Slice 41/114. Abdomen. Image width 500 mm. CT. 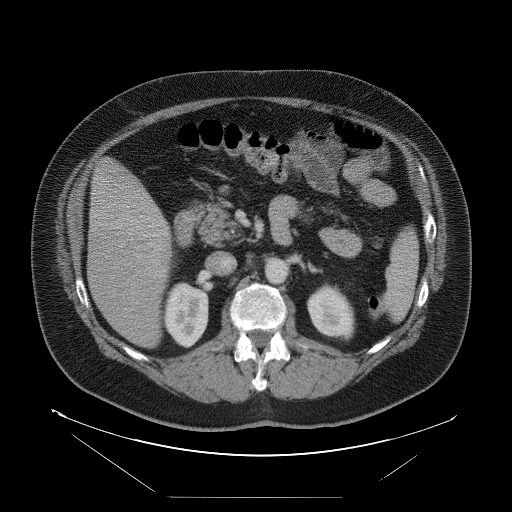 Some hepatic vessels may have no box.
Hepatic vessel at 162:268:165:271, 146:256:150:257, 148:273:150:274, 151:260:153:261, 131:291:134:293, 145:220:167:236, 138:254:142:257, 117:221:121:228, 120:244:124:250.